FLAIR magnetic resonance.
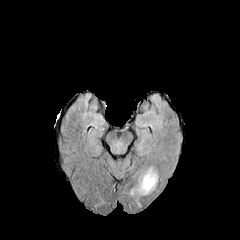
T1-weighted MR.
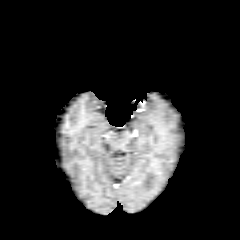
Post-contrast T1-weighted magnetic resonance.
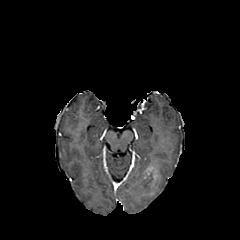
T2-weighted MR.
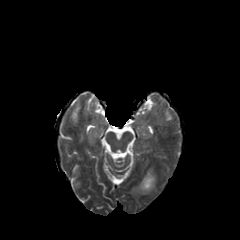
The edema lies within region(131, 167, 157, 194).